Head, Image size 240x240
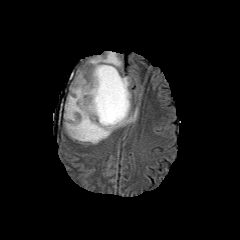
FLAIR MRI.
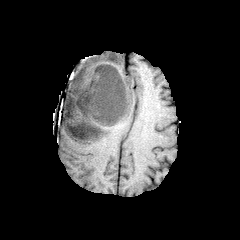
T1-weighted MR image of the same slice.
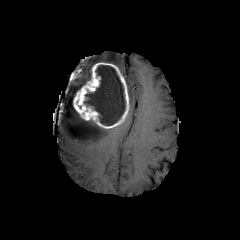
Post-contrast T1-weighted MR image.
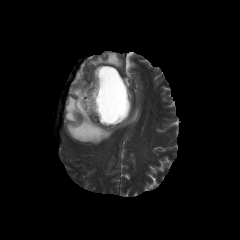
Same slice, T2-weighted MR.
Edema at (left=64, top=51, right=138, bottom=144).
Enhancing tumor at (left=73, top=67, right=83, bottom=84), (left=73, top=62, right=129, bottom=128).
Non-enhancing tumor core at (left=85, top=66, right=125, bottom=125).